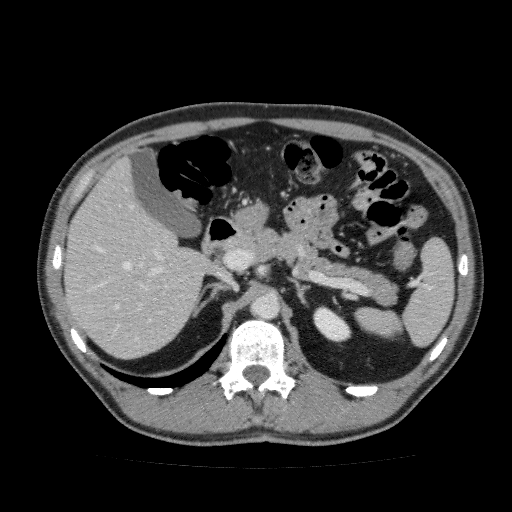
Computed tomography

Kidney at (314, 308, 349, 340).
Liver at (63, 156, 214, 359).